FLAIR magnetic resonance.
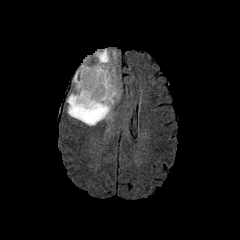
T1-weighted MRI.
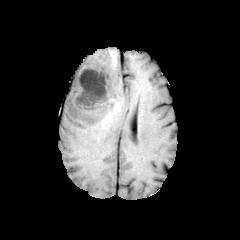
Post-contrast T1-weighted MR image.
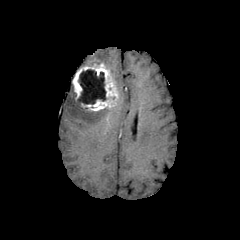
T2-weighted MR.
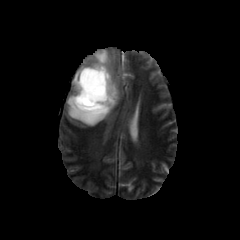
Brain. 240x240.
<segmentation>
  <edema>bbox(66, 90, 111, 126); bbox(94, 48, 119, 96)</edema>
  <non-enhancing_tumor_core>bbox(76, 69, 105, 105)</non-enhancing_tumor_core>
  <enhancing_tumor>bbox(72, 57, 118, 111)</enhancing_tumor>
</segmentation>